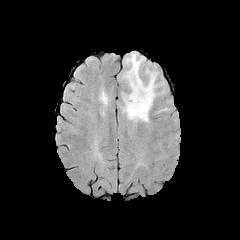
FLAIR MR image.
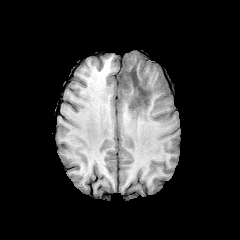
T1-weighted MR image.
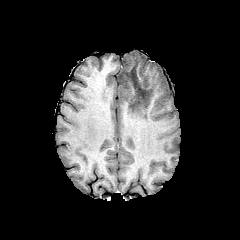
Same slice, post-contrast T1-weighted MR image.
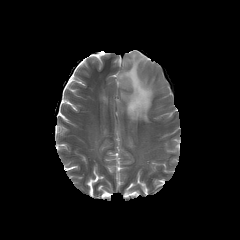
T2-weighted magnetic resonance.
Annotated regions:
* non-enhancing tumor core: l=129, t=70, r=147, b=102
* edema: l=121, t=51, r=160, b=121